FLAIR MR.
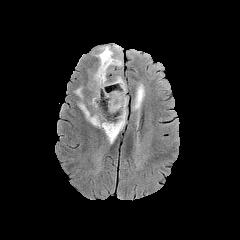
T1-weighted magnetic resonance.
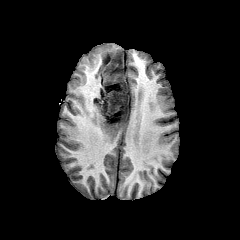
Post-contrast T1-weighted MR.
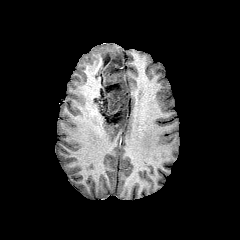
T2-weighted MR.
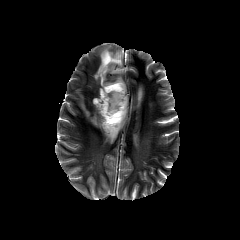
Head
Segmented structures:
- non-enhancing tumor core: <bbox>98, 84, 125, 124</bbox>
- edema: <bbox>130, 86, 144, 110</bbox>, <bbox>79, 44, 129, 142</bbox>